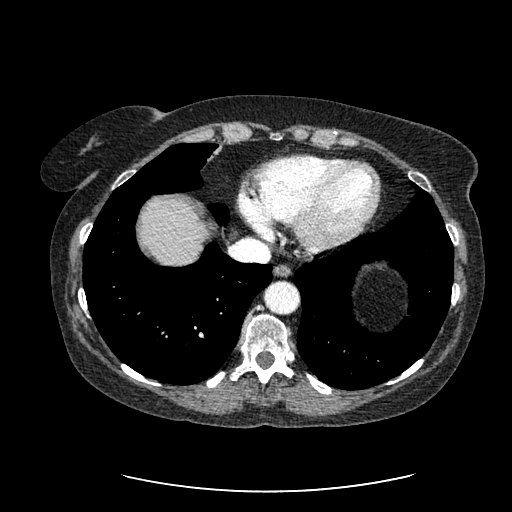

CT scan slice. 512x512. The liver is bounded by {"x1": 139, "y1": 198, "x2": 210, "y2": 264}.